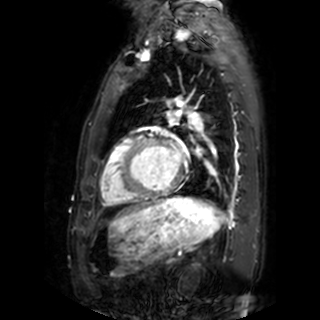
320x320 px; Heart; MR
The left atrium is bounded by x1=175, y1=147, x2=182, y2=156.